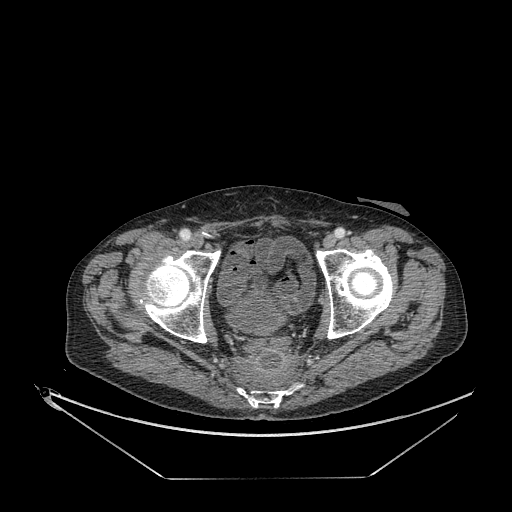 512x512, CT slice, Lower abdomen

Annotated regions:
- urinary bladder: x1=226 y1=278 x2=291 y2=332, x1=260 y1=241 x2=280 y2=266